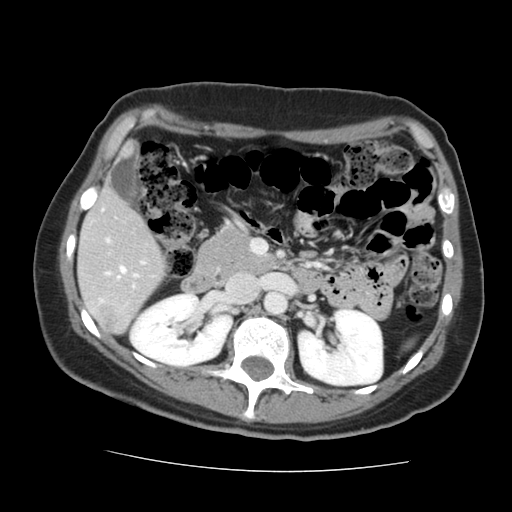
Computed tomography
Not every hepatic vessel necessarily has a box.
{
  "hepatic_vessel": [
    "x1=106 y1=239 x2=108 y2=242",
    "x1=105 y1=273 x2=110 y2=274",
    "x1=120 y1=267 x2=124 y2=273",
    "x1=141 y1=262 x2=144 y2=264",
    "x1=117 y1=276 x2=118 y2=278",
    "x1=133 y1=275 x2=136 y2=276",
    "x1=132 y1=285 x2=133 y2=287"
  ],
  "liver_tumor": [
    "x1=102 y1=306 x2=114 y2=328"
  ]
}